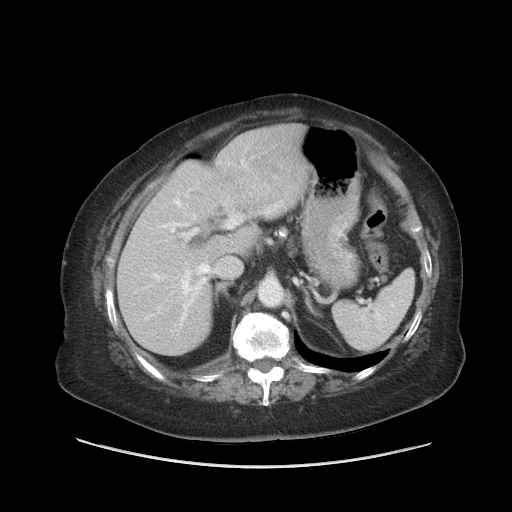 CT image
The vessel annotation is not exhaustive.
4 hepatic vessel regions are bounded by (x1=180, y1=227, x2=197, y2=240), (x1=200, y1=279, x2=204, y2=283), (x1=224, y1=197, x2=228, y2=204), (x1=165, y1=225, x2=176, y2=232).